Field of view 385x385 mm; CT; Slice 446/547
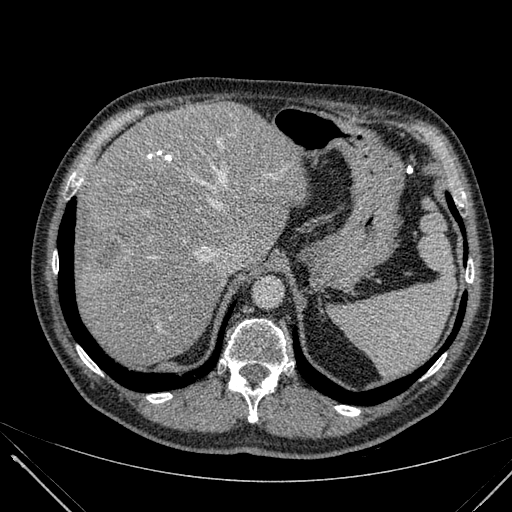

Findings:
* focal liver lesion: (x1=115, y1=227, x2=126, y2=237), (x1=97, y1=239, x2=118, y2=268)
* liver: (x1=75, y1=103, x2=306, y2=367)